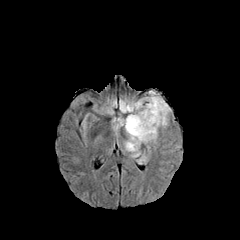
FLAIR magnetic resonance.
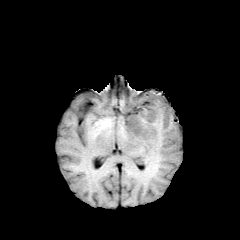
T1-weighted MR.
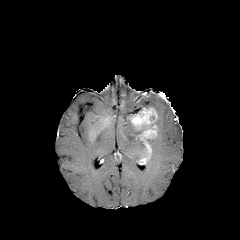
Same slice, post-contrast T1-weighted MR.
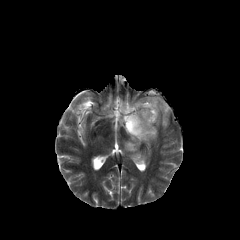
T2-weighted MRI.
2 edema regions appear at x1=111 y1=113 x2=145 y2=162, x1=119 y1=90 x2=172 y2=145. 3 enhancing tumor regions are located at x1=131 y1=108 x2=156 y2=127, x1=141 y1=129 x2=156 y2=139, x1=139 y1=142 x2=151 y2=164. The non-enhancing tumor core lies within x1=126 y1=114 x2=156 y2=138.